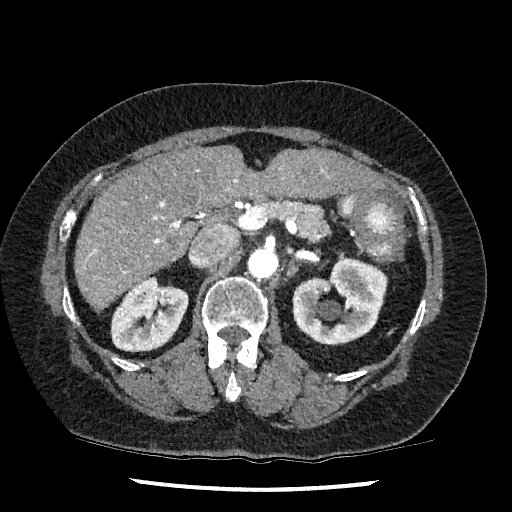

Abdomen, CT slice

kidney:
  - x1=293 y1=258 x2=386 y2=343
  - x1=111 y1=278 x2=187 y2=350
liver:
  - x1=75 y1=146 x2=380 y2=310